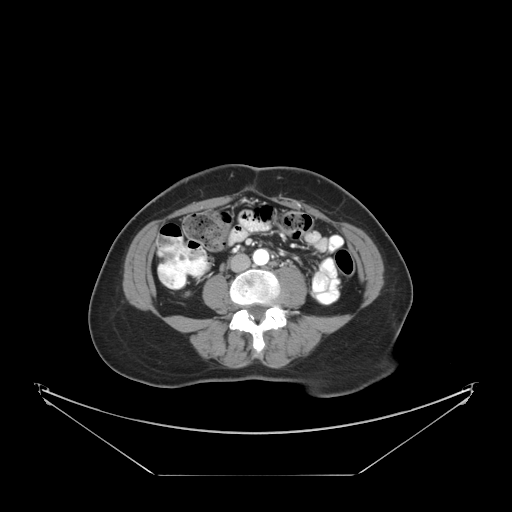 CT scan slice
colon tumor: box=[163, 251, 175, 262]; box=[187, 250, 202, 261]